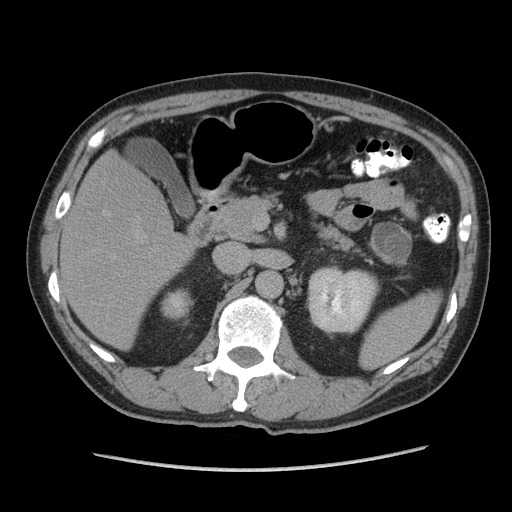

Abdomen; Computed tomography
pancreas: box=[315, 221, 357, 251]; box=[210, 194, 278, 243]